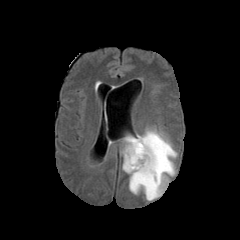
FLAIR MRI.
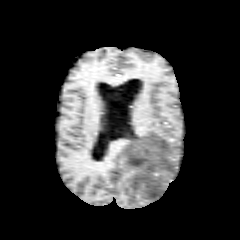
T1-weighted MR image.
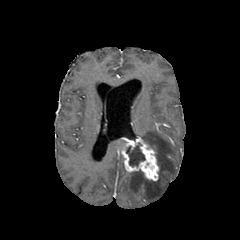
Same slice, post-contrast T1-weighted MRI.
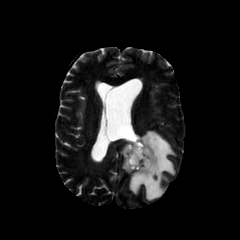
T2-weighted MR image.
Edema at l=122, t=128, r=177, b=200.
Non-enhancing tumor core at l=126, t=143, r=144, b=165.
Enhancing tumor at l=121, t=136, r=159, b=181.